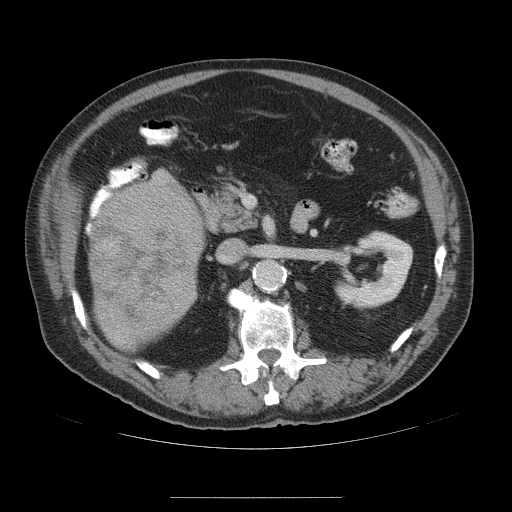

Liver. CT.
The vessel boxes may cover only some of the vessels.
The liver tumor is at x1=90 y1=181 x2=203 y2=339.